Image size 512x512; CT 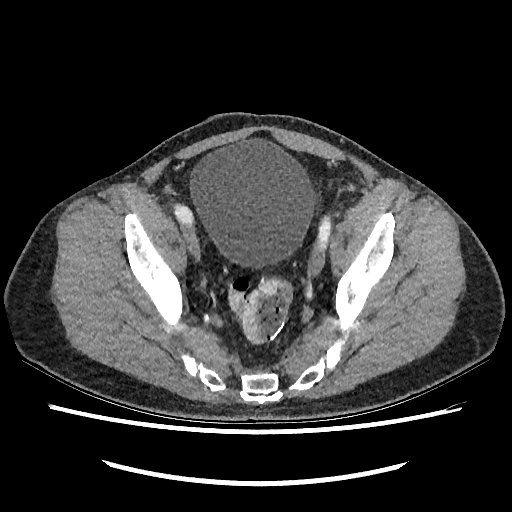
Urinary bladder at [190,136,314,269].